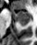 MRI slice. 37x45 px. Hippocampus. The anterior hippocampus appears at [x1=11, y1=9, x2=30, y2=19]. The posterior hippocampus is at [x1=17, y1=20, x2=30, y2=25].